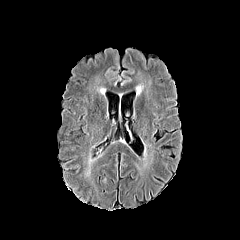
FLAIR MR image.
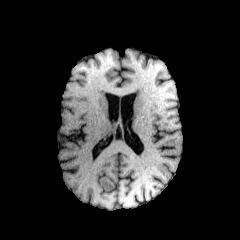
T1-weighted magnetic resonance.
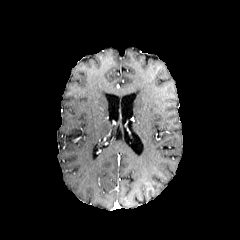
Post-contrast T1-weighted magnetic resonance of the same slice.
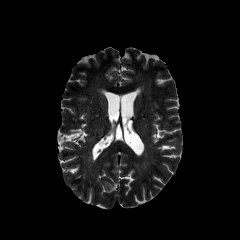
T2-weighted magnetic resonance.
240x240 px
Edema: bbox(85, 152, 102, 185).